Brain, Field of view 240x240 mm, Slice 95 of 155
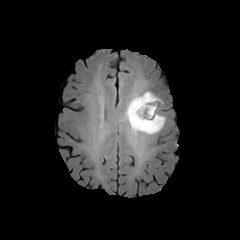
FLAIR MR image.
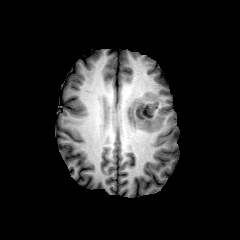
T1-weighted MRI.
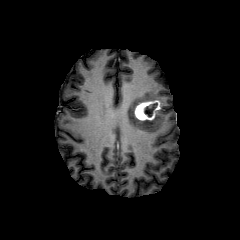
Post-contrast T1-weighted MR image.
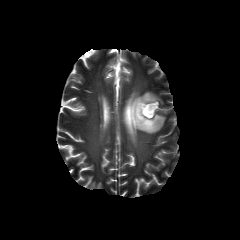
Same slice, T2-weighted magnetic resonance.
Enhancing tumor = region(133, 100, 160, 121).
Non-enhancing tumor core = region(144, 103, 157, 116).
Edema = region(126, 92, 165, 135).